FLAIR magnetic resonance.
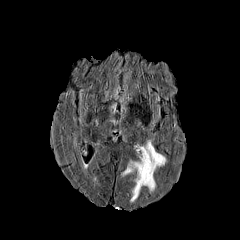
T1-weighted MR.
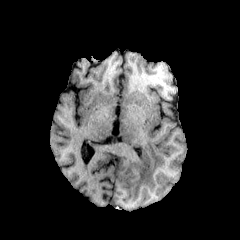
Post-contrast T1-weighted MRI.
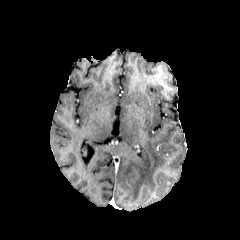
T2-weighted MR.
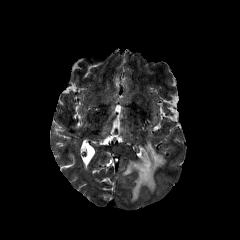
Head. 240x240 px.
Edema — left=121, top=140, right=166, bottom=203.